CT slice; Abdomen; Field of view 434 mm wide, 1.00 mm slice spacing; Slice 283/605
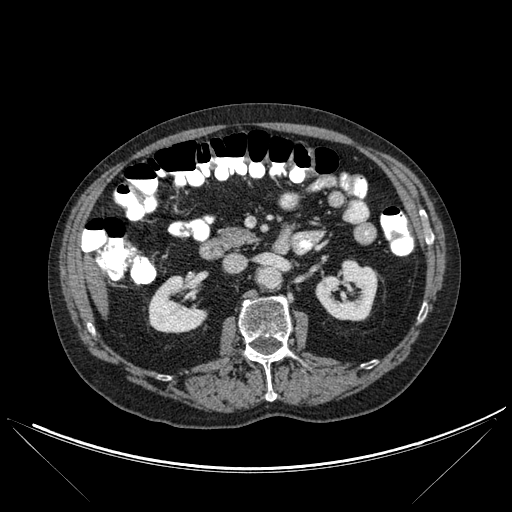

2 liver regions appear at [x1=88, y1=274, x2=107, y2=318], [x1=84, y1=261, x2=94, y2=277]. The bone lies within [x1=239, y1=296, x2=291, y2=400]. 3 kidney regions appear at [x1=316, y1=260, x2=376, y2=320], [x1=149, y1=276, x2=206, y2=332], [x1=188, y1=276, x2=200, y2=286].